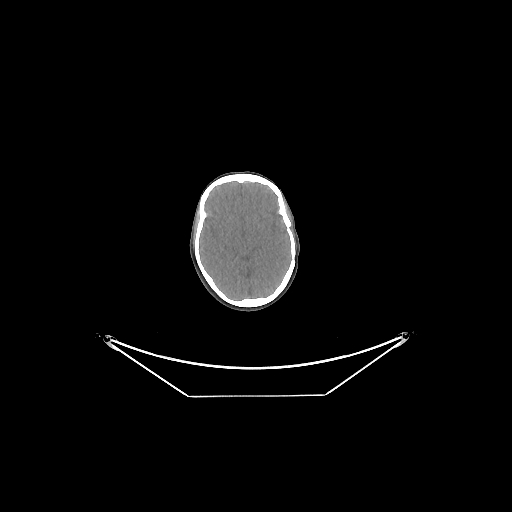 CT slice | Brain
• brain: 199,181,291,300